Field of view 240x240 mm | 240x240
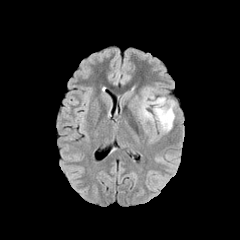
FLAIR MRI.
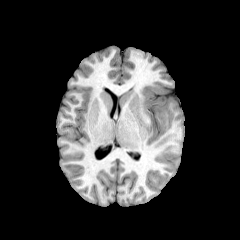
T1-weighted MR image of the same slice.
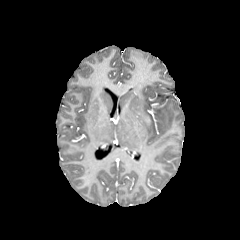
Post-contrast T1-weighted MRI.
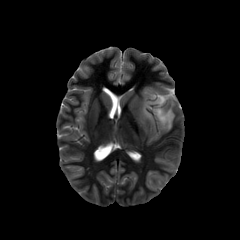
T2-weighted magnetic resonance of the same slice.
The edema is bounded by box=[138, 88, 175, 132].